Slice 45 of 141. CT. Image width 330 mm.

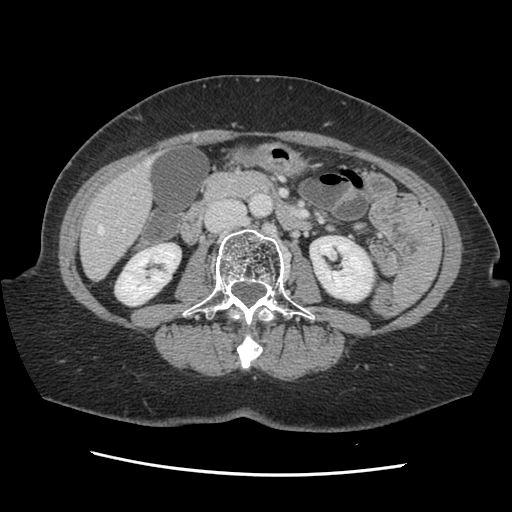 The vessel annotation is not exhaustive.
hepatic_vessel:
  - (left=98, top=226, right=103, bottom=232)
  - (left=146, top=161, right=148, bottom=164)
  - (left=96, top=268, right=99, bottom=270)